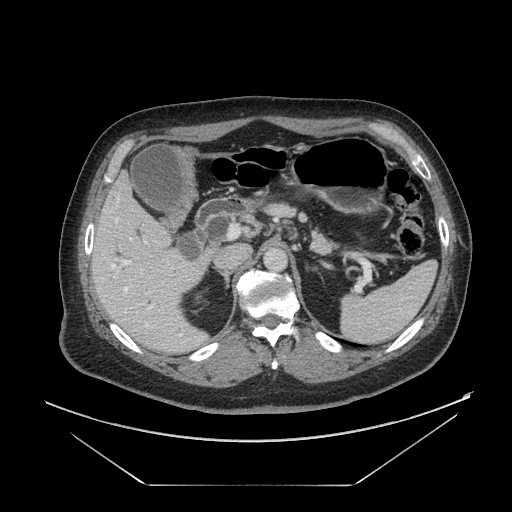

CT

Pancreas: bounding box (left=264, top=203, right=308, bottom=223), (left=312, top=230, right=338, bottom=253).